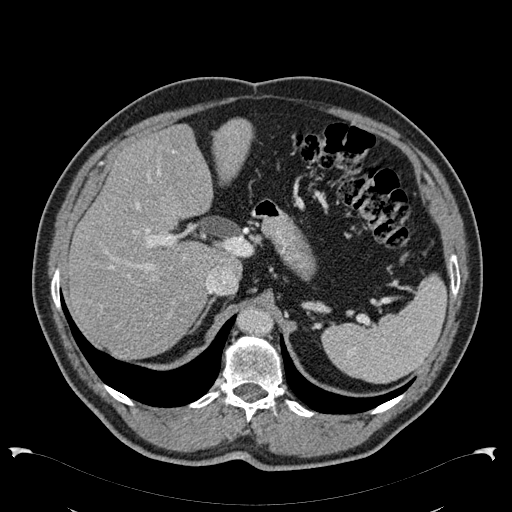

CT image
Focal liver lesion = 159 200 172 214.
Liver = 212 118 252 186, 68 123 241 358.